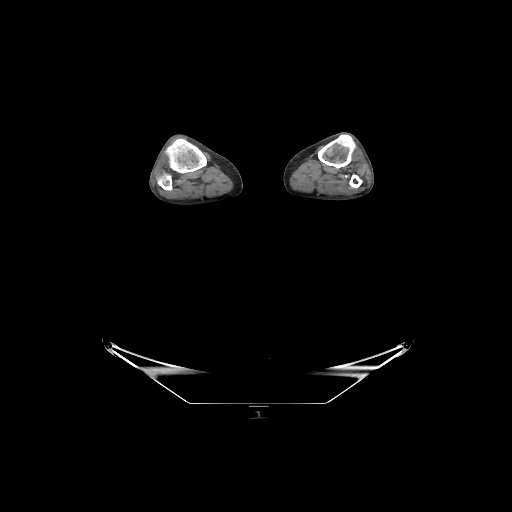
CT image. Image size 512x512.
Segmented structures:
* bone: {"x1": 318, "y1": 134, "x2": 355, "y2": 168}, {"x1": 349, "y1": 174, "x2": 362, "y2": 187}, {"x1": 157, "y1": 174, "x2": 172, "y2": 190}, {"x1": 165, "y1": 139, "x2": 206, "y2": 172}